Image width 240 mm
FLAIR MRI.
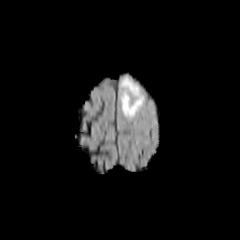
T1-weighted MR.
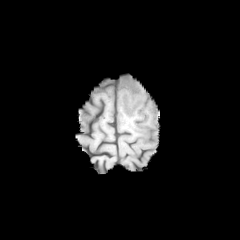
Post-contrast T1-weighted MR image.
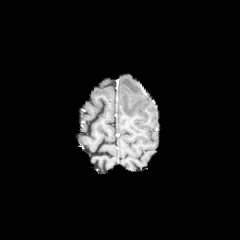
T2-weighted magnetic resonance.
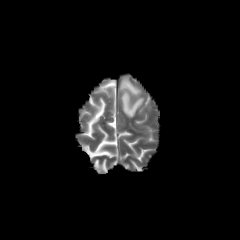
edema: {"x1": 121, "y1": 77, "x2": 143, "y2": 117}